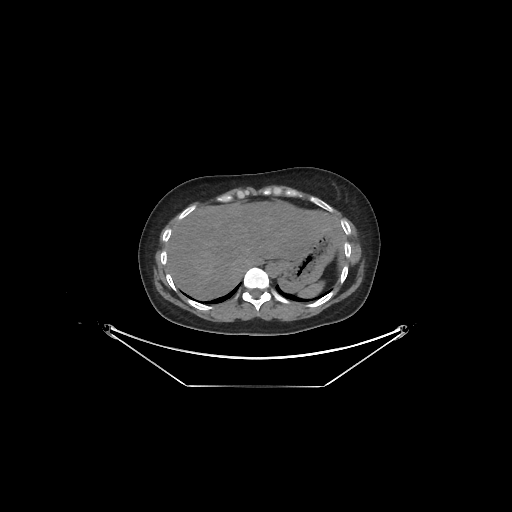

CT slice
The liver is at 165,200,346,298.